CT; 512x512 px
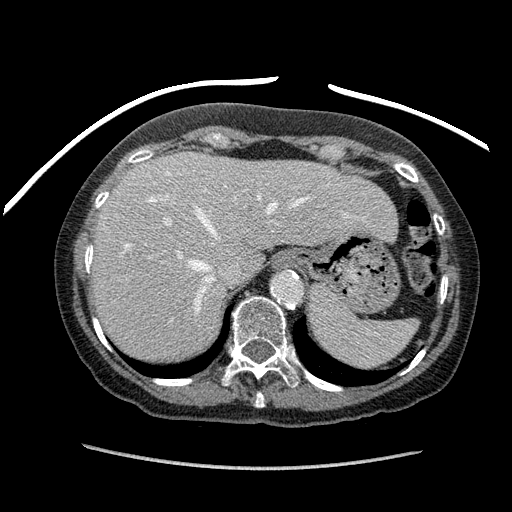 liver: left=92, top=152, right=396, bottom=361